FLAIR MR.
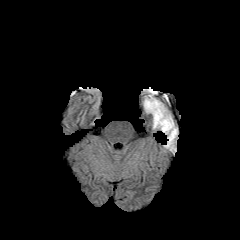
T1-weighted magnetic resonance.
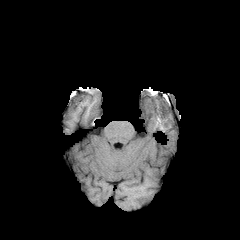
Post-contrast T1-weighted MR.
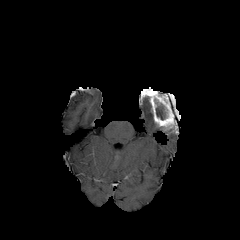
T2-weighted magnetic resonance.
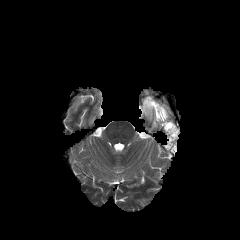
240x240
{"edema": ["160,129,177,152", "141,88,159,94", "141,100,150,114"], "non-enhancing_tumor_core": ["156,108,163,119"], "enhancing_tumor": ["141,92,177,133"]}